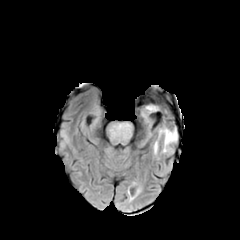
FLAIR MRI.
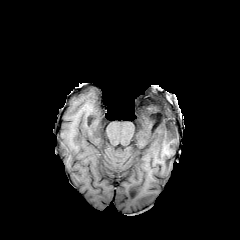
T1-weighted MR.
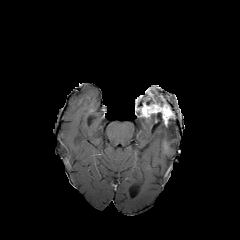
Post-contrast T1-weighted MRI.
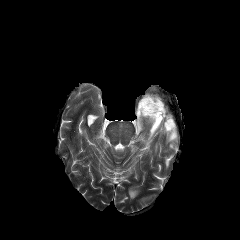
Same slice, T2-weighted MR image.
240x240 | Brain
enhancing_tumor:
  - 140,101,171,125
edema:
  - 144,118,177,155
non-enhancing_tumor_core:
  - 154,112,171,129